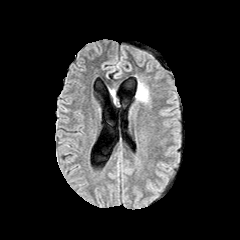
FLAIR MR image.
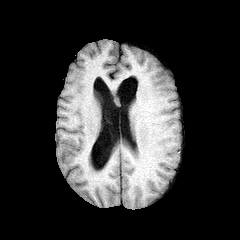
Same slice, T1-weighted MR.
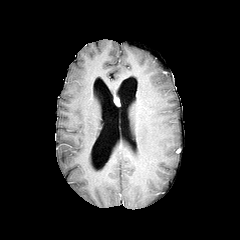
Post-contrast T1-weighted magnetic resonance.
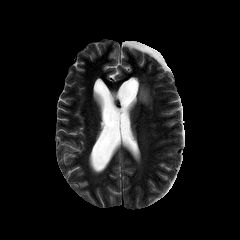
T2-weighted MR.
Brain
Edema = <box>136,82,150,103</box>.